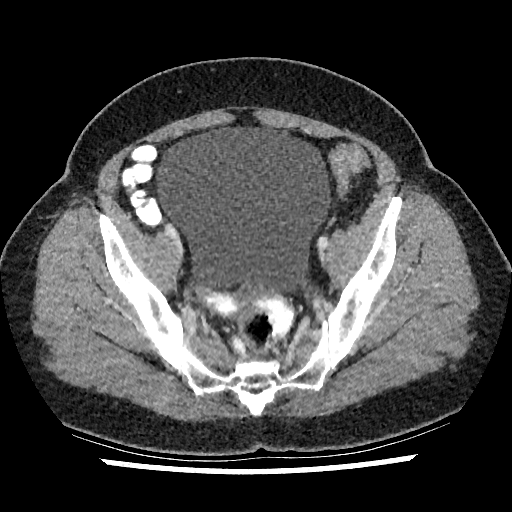
Lower abdomen | CT scan slice
The urinary bladder is at [156, 124, 330, 294].